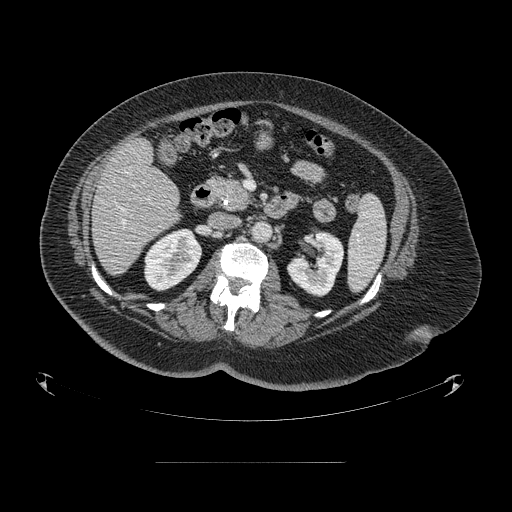
512x512 px. CT slice.

The pancreas is bounded by 208 177 251 210.